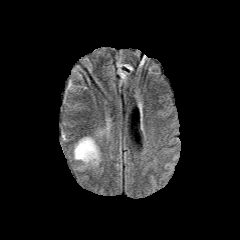
FLAIR magnetic resonance.
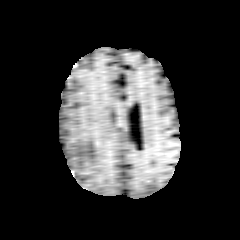
T1-weighted magnetic resonance of the same slice.
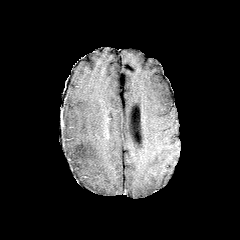
Same slice, post-contrast T1-weighted MR image.
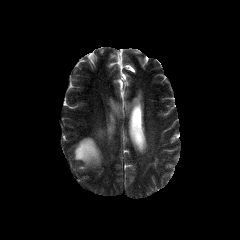
T2-weighted magnetic resonance.
Head
The edema is located at (73,137,101,168).